Computed tomography. Liver. Slice 32 of 81. Field of view 368x368 mm.

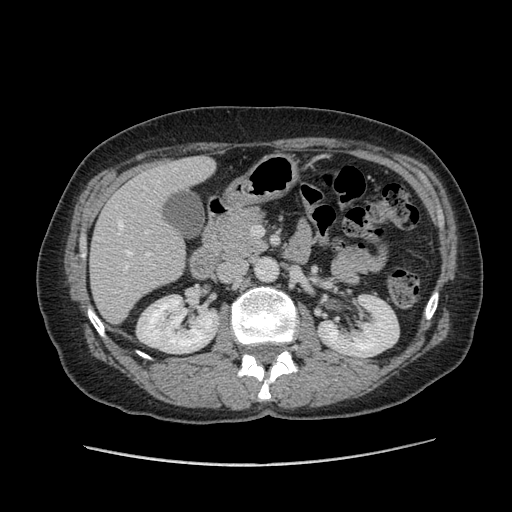
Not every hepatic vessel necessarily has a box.
<segmentation>
  <hepatic_vessel>left=145, top=231, right=147, bottom=234</hepatic_vessel>
</segmentation>